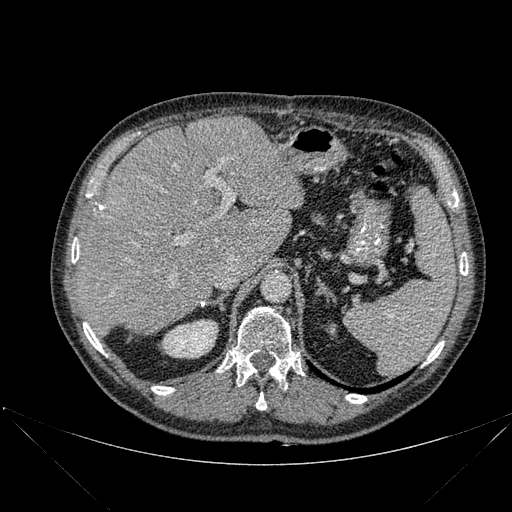
CT, 512x512 px

Liver — x1=76 y1=116 x2=302 y2=337.
Bone — x1=151 y1=386 x2=173 y2=395, x1=217 y1=307 x2=301 y2=385, x1=72 y1=243 x2=79 y2=262, x1=83 y1=322 x2=103 y2=353, x1=450 y1=192 x2=458 y2=206, x1=256 y1=392 x2=266 y2=409, x1=460 y1=261 x2=468 y2=275, x1=425 y1=341 x2=443 y2=363, x1=345 y1=394 x2=366 y2=403.
Lung — x1=351 y1=374 x2=406 y2=393.
Kidney — x1=162 y1=320 x2=217 y2=357.